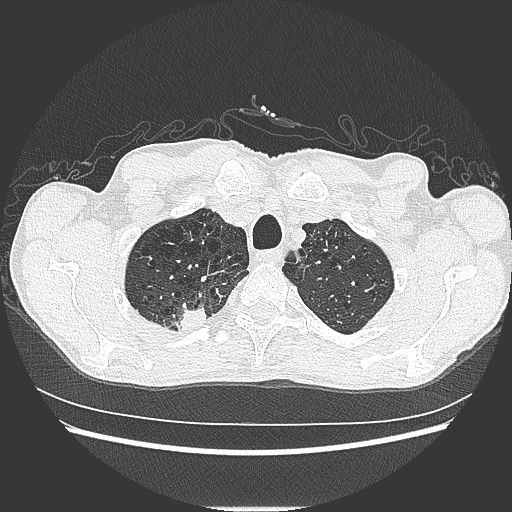
CT, Chest

Segmented structures:
* lung tumor: {"x1": 170, "y1": 303, "x2": 206, "y2": 332}